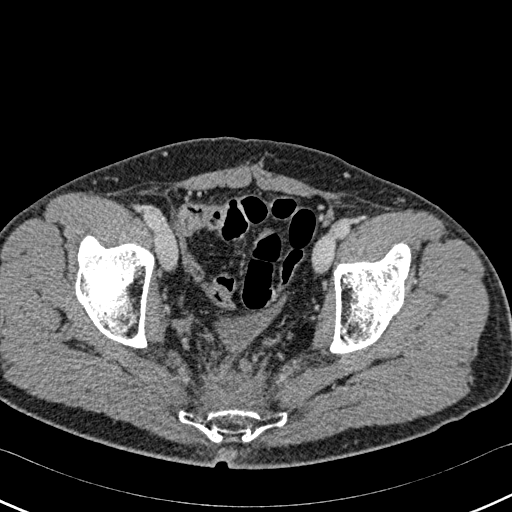 CT slice. Bone: rect(76, 236, 153, 347); rect(330, 243, 410, 353); rect(179, 409, 286, 441).